Image size 512x512, CT scan slice
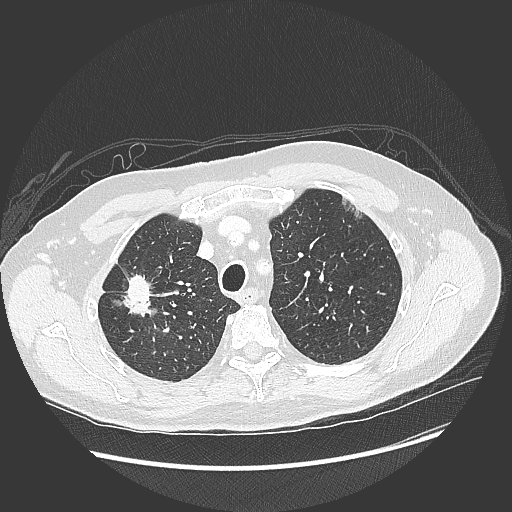
Annotated regions:
* lung tumor: box=[110, 268, 158, 317]